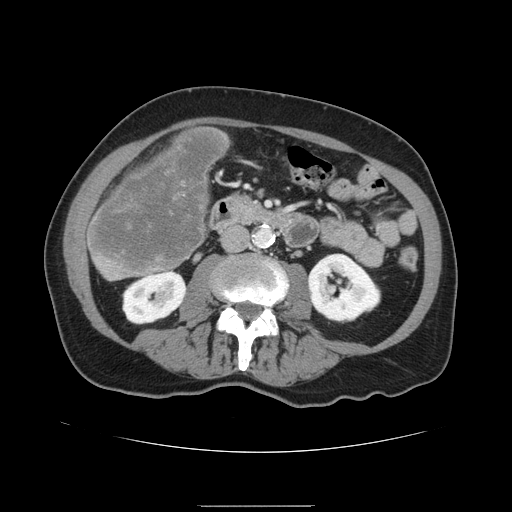 Abdomen. CT. Image size 512x512.
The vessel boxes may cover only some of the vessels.
The liver tumor is located at region(90, 131, 226, 271).